Abdomen, CT scan slice
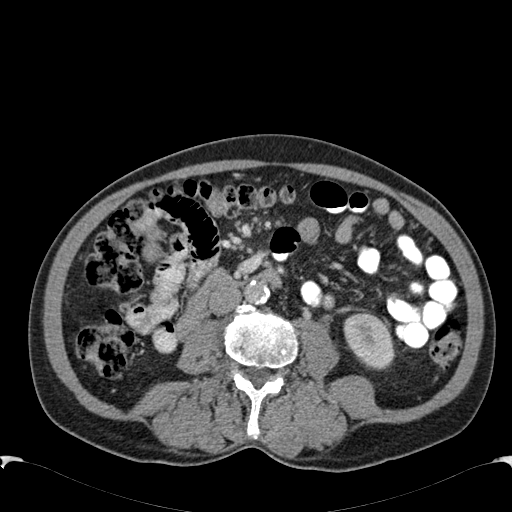 Kidney: bounding box (347, 316, 393, 368).